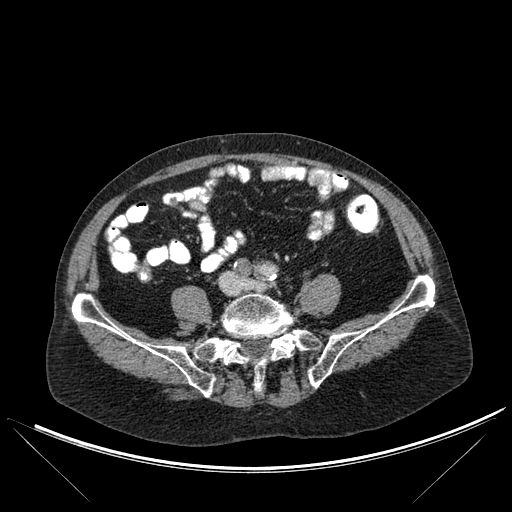 CT image

2 bone regions appear at x1=72 y1=293 x2=316 y2=396, x1=308 y1=275 x2=434 y2=387.